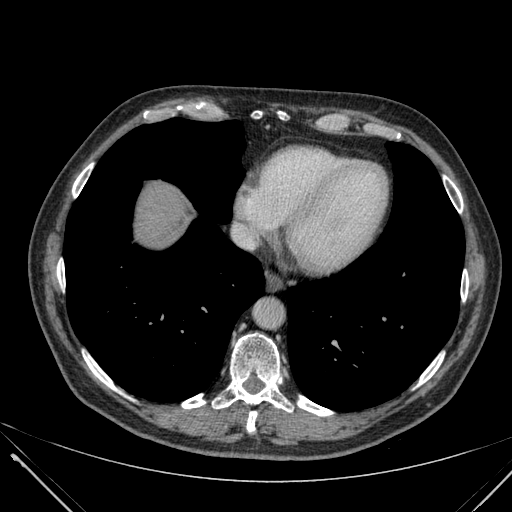 CT slice. liver: [x1=132, y1=180, x2=196, y2=250]